Magnetic resonance, 38x52

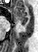 {"anterior_hippocampus": ["bbox=[13, 6, 27, 22]"], "posterior_hippocampus": ["bbox=[21, 23, 25, 25]"]}